CT scan slice
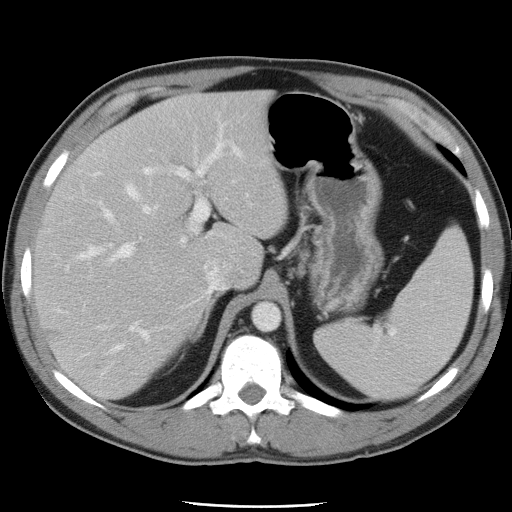 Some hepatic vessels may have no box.
• hepatic vessel (top 15 of 17): <box>113,346,119,350</box>, <box>176,169,187,176</box>, <box>190,199,208,232</box>, <box>142,204,155,213</box>, <box>145,168,152,172</box>, <box>181,237,185,243</box>, <box>75,245,104,259</box>, <box>198,143,220,173</box>, <box>125,182,140,200</box>, <box>108,242,134,262</box>, <box>102,206,114,222</box>, <box>233,146,236,151</box>, <box>99,202,101,205</box>, <box>204,259,226,293</box>, <box>129,323,149,341</box>